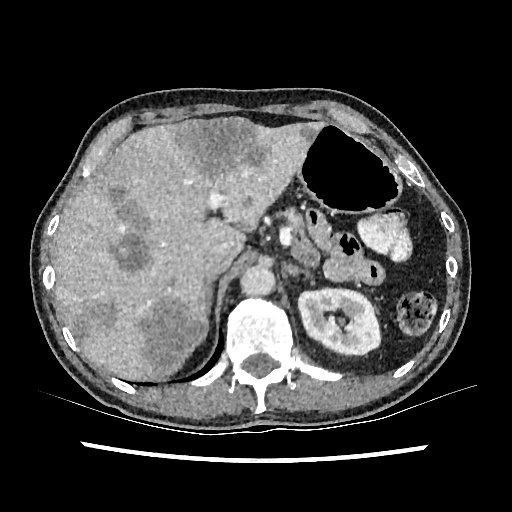

512x512 | CT scan slice | Liver
kidney: bbox=[298, 289, 379, 354] | liver: bbox=[54, 122, 329, 377] | focal liver lesion: bbox=[174, 117, 272, 181]; bbox=[72, 301, 117, 343]; bbox=[240, 195, 253, 207]; bbox=[299, 124, 317, 142]; bbox=[158, 278, 174, 290]; bbox=[138, 298, 205, 375]; bbox=[108, 185, 151, 274]